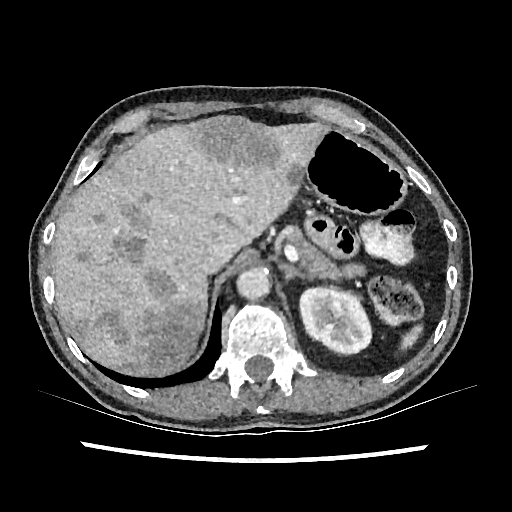
Liver, CT
The kidney is at [x1=300, y1=288, x2=371, y2=353]. 10 liver lesion regions are located at [x1=95, y1=268, x2=201, y2=374], [x1=72, y1=318, x2=89, y2=342], [x1=114, y1=236, x2=145, y2=266], [x1=123, y1=194, x2=149, y2=232], [x1=286, y1=163, x2=305, y2=186], [x1=185, y1=118, x2=284, y2=172], [x1=245, y1=216, x2=253, y2=225], [x1=233, y1=188, x2=242, y2=193], [x1=92, y1=213, x2=105, y2=223], [x1=76, y1=251, x2=91, y2=262]. 2 liver regions are located at [x1=53, y1=122, x2=328, y2=375], [x1=180, y1=331, x2=200, y2=364].